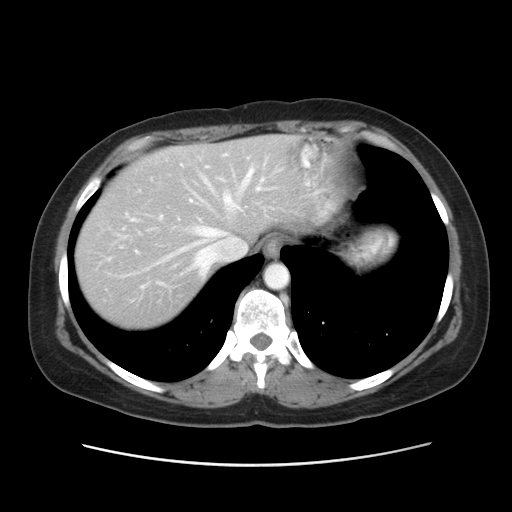 Abdomen. CT scan slice. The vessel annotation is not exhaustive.
The top 15 hepatic vessel regions (of 18) are bounded by 129,218,137,220; 205,166,208,167; 218,178,225,181; 223,193,236,208; 126,213,127,216; 223,153,227,156; 192,246,211,273; 200,175,213,190; 256,186,261,190; 197,226,222,236; 239,168,253,191; 188,199,191,201; 141,285,145,287; 159,216,162,219; 135,250,137,252.